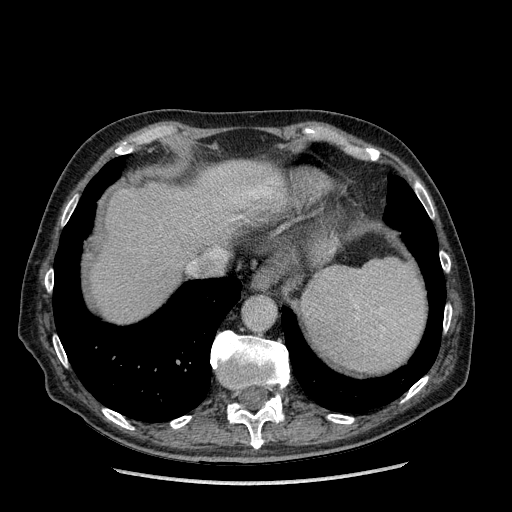

512x512 px | Computed tomography

Annotated regions:
• liver: 90,162,284,323